Head | Field of view 240 mm wide, 1.00 mm slice spacing
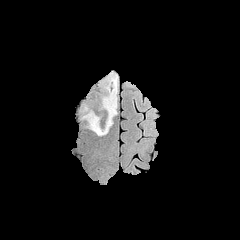
FLAIR MR.
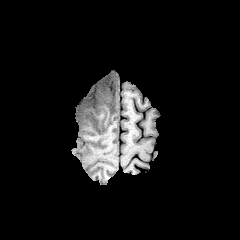
T1-weighted MR image of the same slice.
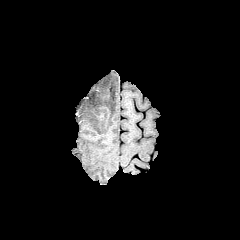
Post-contrast T1-weighted MR of the same slice.
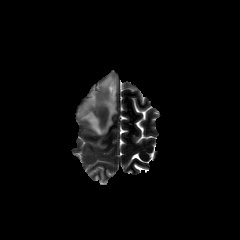
T2-weighted MRI.
Edema: bounding box bbox(83, 74, 118, 135).